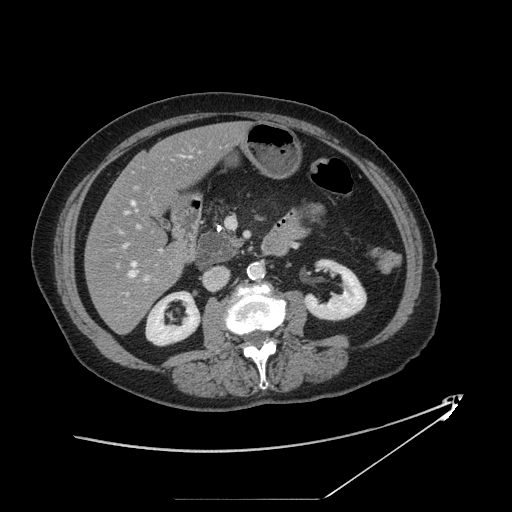

CT slice
The pancreatic tumor is located at region(196, 233, 234, 268). The pancreas is bounded by region(197, 230, 244, 270).